Slice 49 of 155
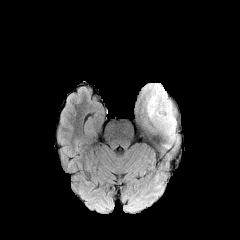
FLAIR magnetic resonance.
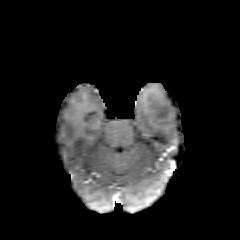
T1-weighted magnetic resonance.
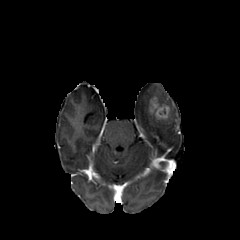
Post-contrast T1-weighted MR of the same slice.
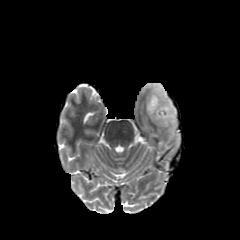
Same slice, T2-weighted MRI.
Annotated regions:
* edema: 145,84,176,141
* enhancing tumor: 150,100,169,118